Slice 152/277, CT

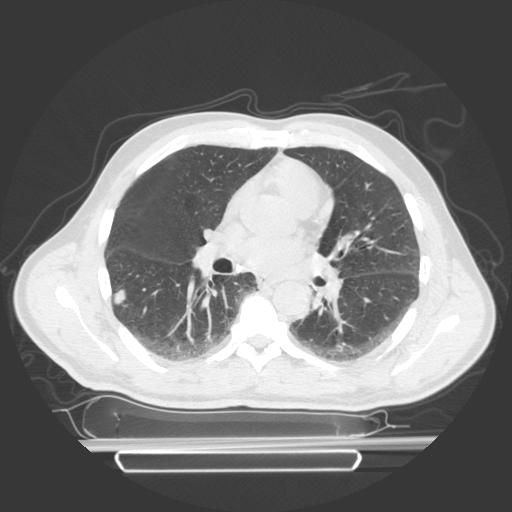 lung_tumor:
  - l=114, t=290, r=125, b=303